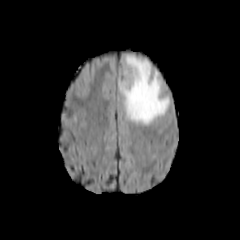
FLAIR MR image.
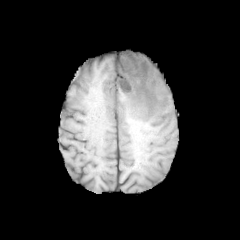
T1-weighted MR.
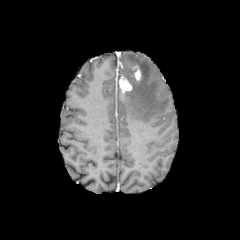
Same slice, post-contrast T1-weighted MRI.
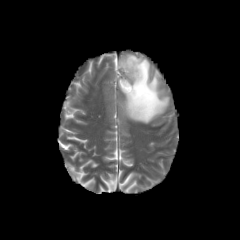
T2-weighted magnetic resonance of the same slice.
240x240 px.
Non-enhancing tumor core = 122, 67, 133, 76.
Edema = 124, 55, 170, 125.
Enhancing tumor = 119, 75, 132, 93; 120, 63, 141, 79.